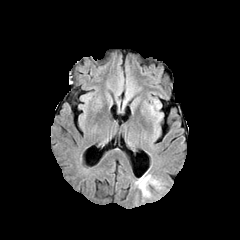
FLAIR magnetic resonance.
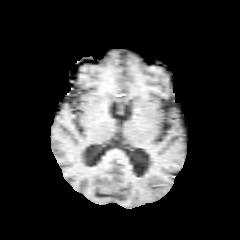
T1-weighted magnetic resonance.
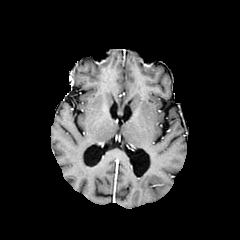
Post-contrast T1-weighted MRI of the same slice.
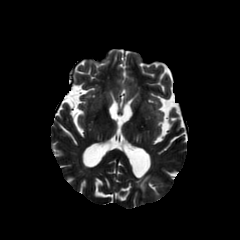
T2-weighted MR image.
Brain. 240x240 px.
Edema: [138,171,161,194].